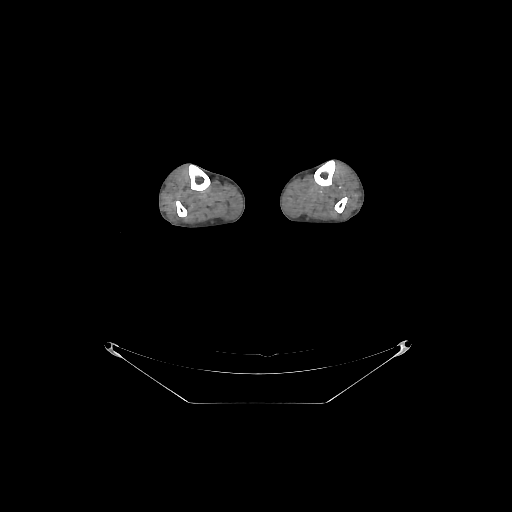
Computed tomography; Image size 512x512
{"bone": ["box=[176, 201, 186, 216]", "box=[188, 164, 210, 190]", "box=[314, 160, 335, 186]", "box=[334, 197, 347, 212]"]}